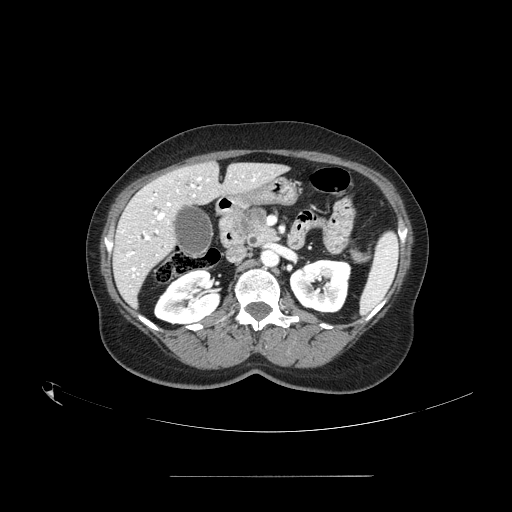

CT slice.

{"pancreas": ["235, 207, 277, 243"], "pancreatic_tumor": ["238, 208, 264, 234"]}